Abdomen. 512x512. CT. 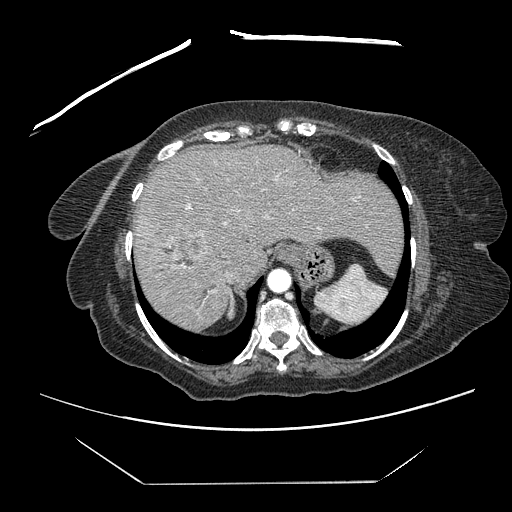 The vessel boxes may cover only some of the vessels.
Liver tumor = left=177, top=233, right=206, bottom=260.
Hepatic vessel = left=187, top=205, right=190, bottom=208.